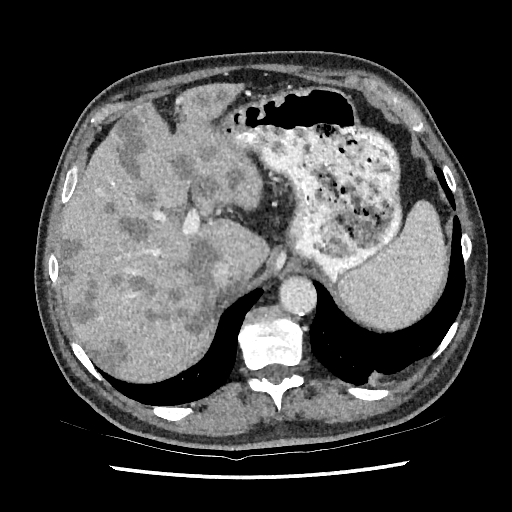

CT slice.
liver:
  - region(60, 84, 268, 382)
liver_lesion:
  - region(192, 89, 231, 109)
  - region(68, 276, 98, 323)
  - region(144, 309, 168, 320)
  - region(59, 237, 85, 284)
  - region(172, 152, 222, 200)
  - region(104, 201, 115, 214)
  - region(118, 217, 151, 241)
  - region(225, 167, 244, 191)
  - region(166, 287, 184, 303)
  - region(88, 338, 131, 372)
  - region(172, 234, 224, 335)
  - region(114, 115, 147, 177)
  - region(198, 145, 217, 161)
  - region(107, 272, 155, 294)
  - region(138, 185, 154, 206)